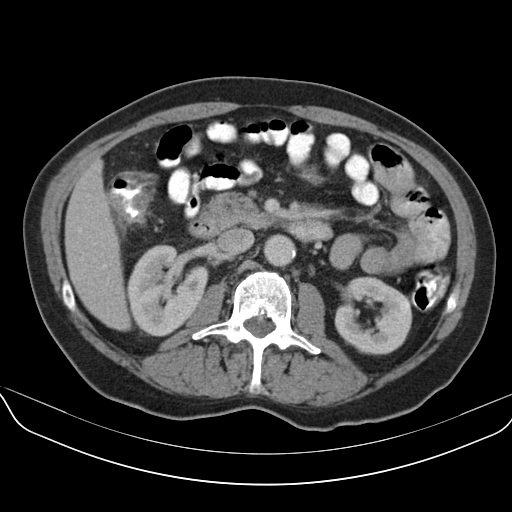

CT scan slice
{
  "colon_tumor": [
    {"x1": 108, "y1": 192, "x2": 150, "y2": 223}
  ]
}